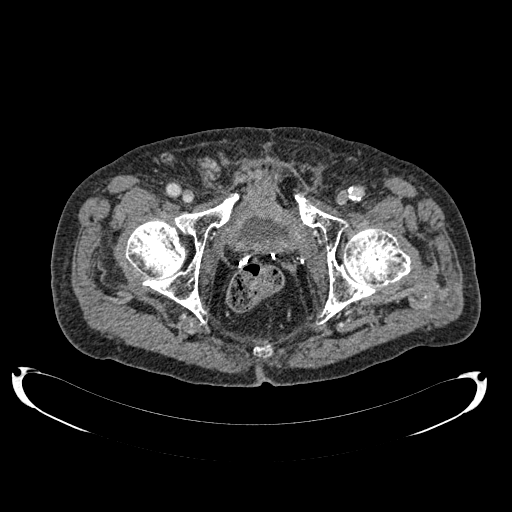

Pelvis | CT image
Urinary bladder: 240,216,287,241.